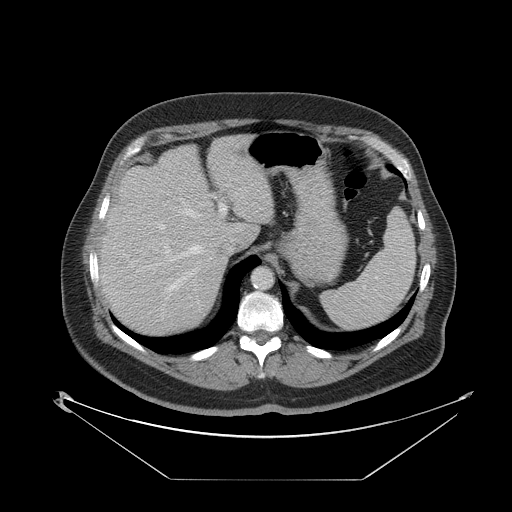
CT, Liver
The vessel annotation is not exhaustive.
Annotated regions:
• hepatic vessel: rect(166, 276, 185, 290); rect(171, 245, 206, 260); rect(157, 224, 164, 228); rect(165, 245, 167, 247); rect(220, 205, 226, 211); rect(183, 209, 194, 217); rect(198, 262, 199, 264); rect(166, 249, 169, 252)